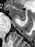 MR image
• anterior hippocampus: [x1=6, y1=5, x2=25, y2=20]